FLAIR MR.
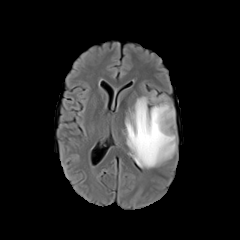
T1-weighted MR image.
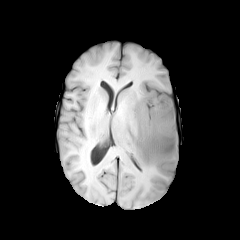
Post-contrast T1-weighted MR.
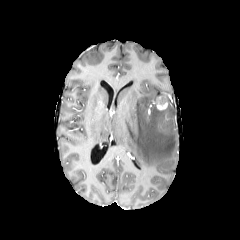
T2-weighted MR image.
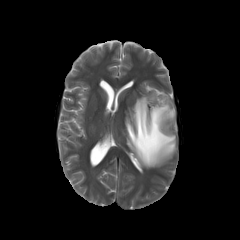
<segmentation>
  <non-enhancing_tumor_core>region(153, 93, 171, 110)</non-enhancing_tumor_core>
  <enhancing_tumor>region(157, 102, 167, 109)</enhancing_tumor>
  <edema>region(122, 89, 178, 169)</edema>
</segmentation>